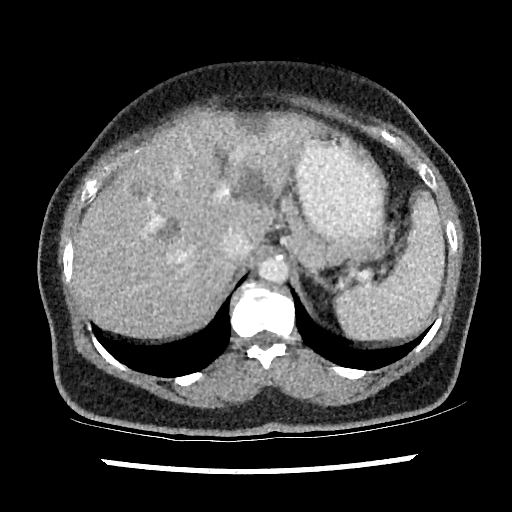 CT image
Liver: bounding box {"x1": 72, "y1": 113, "x2": 317, "y2": 338}.
Liver lesion: bounding box {"x1": 128, "y1": 182, "x2": 148, "y2": 196}, {"x1": 236, "y1": 115, "x2": 266, "y2": 132}, {"x1": 234, "y1": 165, "x2": 271, "y2": 205}, {"x1": 157, "y1": 218, "x2": 179, "y2": 241}.